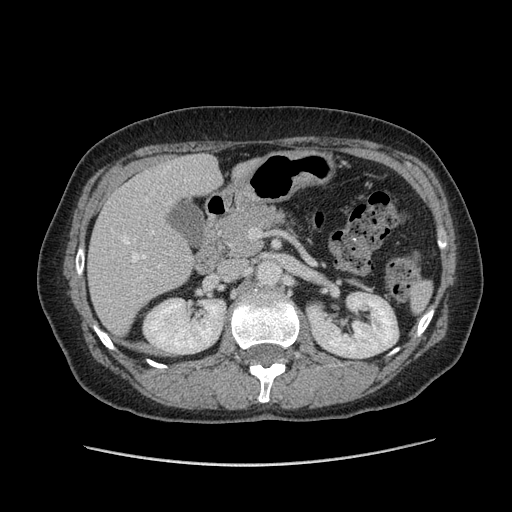 CT slice. Liver.

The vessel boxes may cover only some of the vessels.
Hepatic vessel = left=150, top=232, right=152, bottom=233.